Slice 79/134. Liver. CT image. 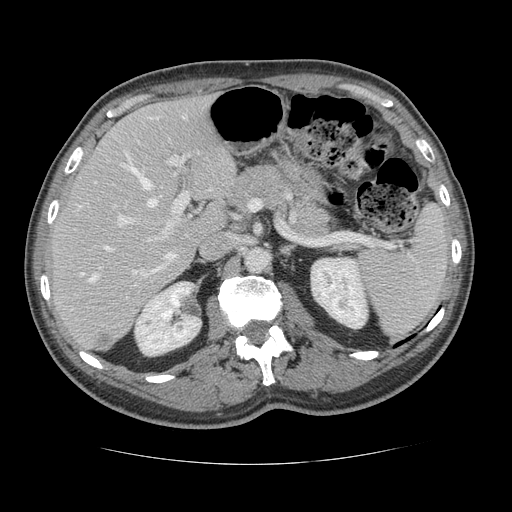

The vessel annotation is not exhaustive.
<segmentation partial="true">
  <hepatic_vessel shown="15" total="21">(163,221,172,237), (105,246,114,250), (80,272,84,274), (173,192,187,215), (168,156,183,164), (153,237,158,238), (121,160,151,188), (133,265,163,277), (182,114,186,118), (77,205,81,208), (118,214,133,225), (148,117,158,119), (165,252,176,262), (90,275,96,281), (148,199,157,205)</hepatic_vessel>
  <liver_tumor>(96,334,115,349)</liver_tumor>
</segmentation>